FLAIR MR image.
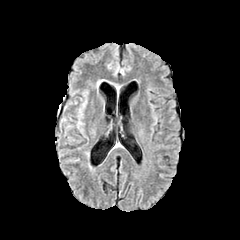
T1-weighted MR image.
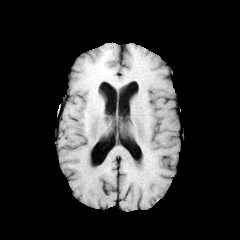
Post-contrast T1-weighted MR.
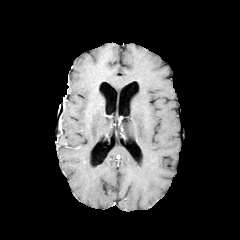
T2-weighted MRI.
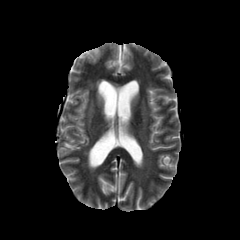
Edema: [57,114,81,136], [69,98,86,120].